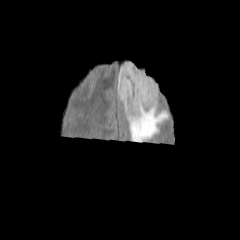
FLAIR MRI.
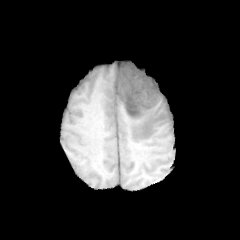
T1-weighted magnetic resonance.
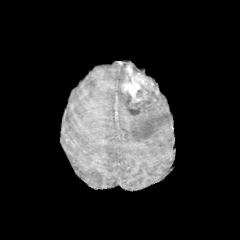
Same slice, post-contrast T1-weighted MRI.
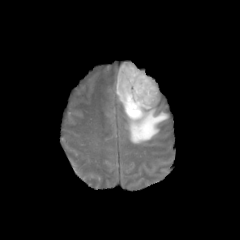
T2-weighted MRI of the same slice.
240x240, Brain
Enhancing tumor: (121, 64, 156, 104).
Non-enhancing tumor core: (125, 89, 158, 115).
Edema: (116, 61, 169, 143).